Liver. CT scan slice. 512x512 px. 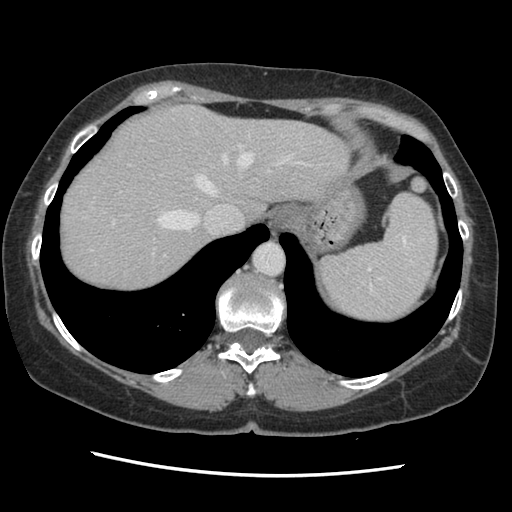

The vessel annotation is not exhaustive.
<segmentation>
  <hepatic_vessel>{"x1": 238, "y1": 152, "x2": 251, "y2": 167}, {"x1": 238, "y1": 144, "x2": 242, "y2": 149}, {"x1": 223, "y1": 154, "x2": 227, "y2": 162}, {"x1": 295, "y1": 161, "x2": 306, "y2": 164}, {"x1": 196, "y1": 175, "x2": 216, "y2": 195}, {"x1": 112, "y1": 221, "x2": 114, "y2": 224}, {"x1": 158, "y1": 210, "x2": 198, "y2": 230}, {"x1": 268, "y1": 170, "x2": 270, "y2": 171}, {"x1": 278, "y1": 155, "x2": 291, "y2": 162}</hepatic_vessel>
</segmentation>